FLAIR magnetic resonance.
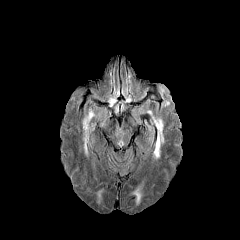
T1-weighted MR image.
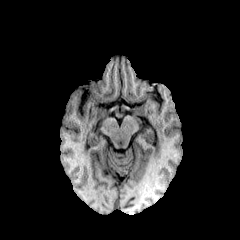
Post-contrast T1-weighted MR image.
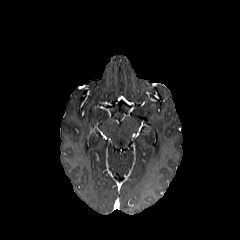
T2-weighted MRI.
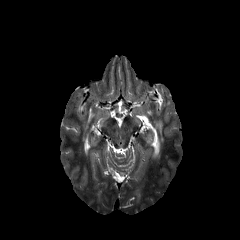
Head
3 edema regions are bounded by 82:109:96:156, 152:119:163:160, 134:187:141:203.